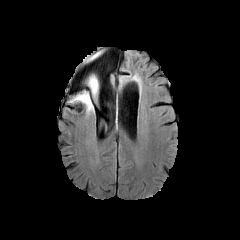
FLAIR magnetic resonance.
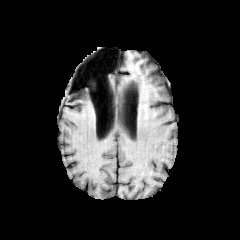
T1-weighted MR.
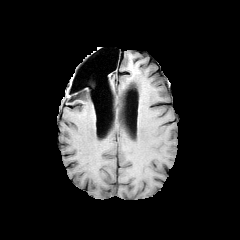
Post-contrast T1-weighted MR.
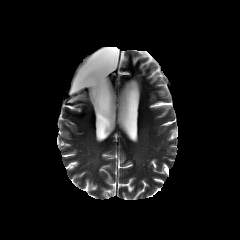
T2-weighted MR image of the same slice.
Brain
edema:
  - [x1=70, y1=74, x2=101, y2=112]